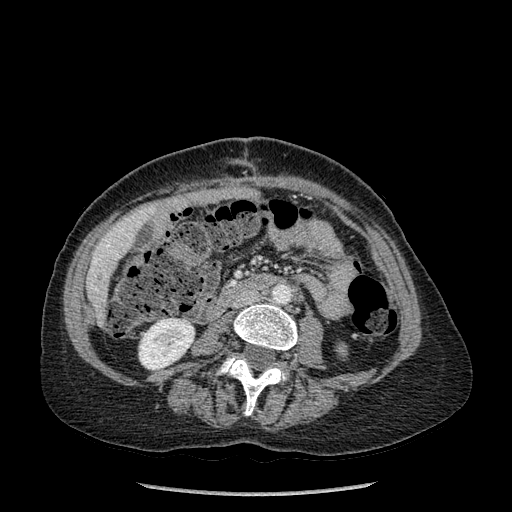
CT scan slice

• kidney: (x1=139, y1=318, x2=194, y2=369)
• liver: (x1=86, y1=207, x2=156, y2=329)
• bone: (x1=234, y1=303, x2=297, y2=350), (x1=217, y1=354, x2=286, y2=415)